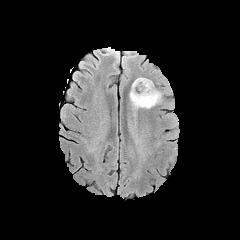
FLAIR MR image.
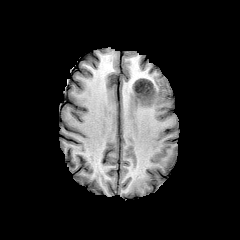
T1-weighted magnetic resonance.
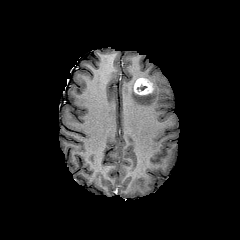
Post-contrast T1-weighted magnetic resonance.
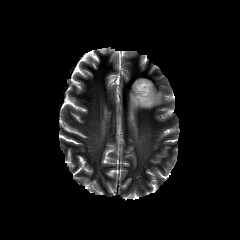
T2-weighted magnetic resonance of the same slice.
Brain.
enhancing tumor: (left=134, top=78, right=153, bottom=94) | edema: (left=129, top=80, right=162, bottom=110)